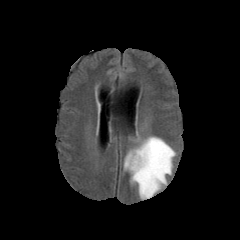
FLAIR MR image.
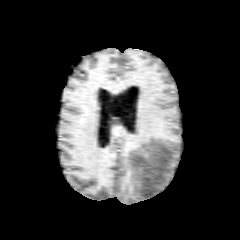
T1-weighted MR.
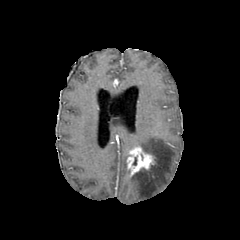
Post-contrast T1-weighted MR image.
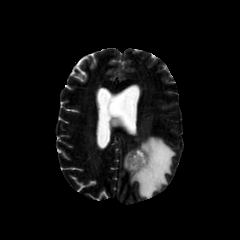
T2-weighted magnetic resonance of the same slice.
Segmented structures:
- edema: [124,154,130,172], [130,136,176,199]
- enhancing tumor: [127,147,154,175]